Slice 20/100; Cardiac; MR 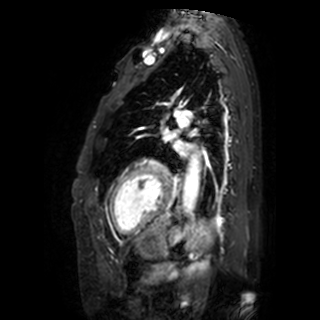

2 left atrium regions are located at left=163, top=130, right=169, bottom=140; left=174, top=141, right=187, bottom=155.